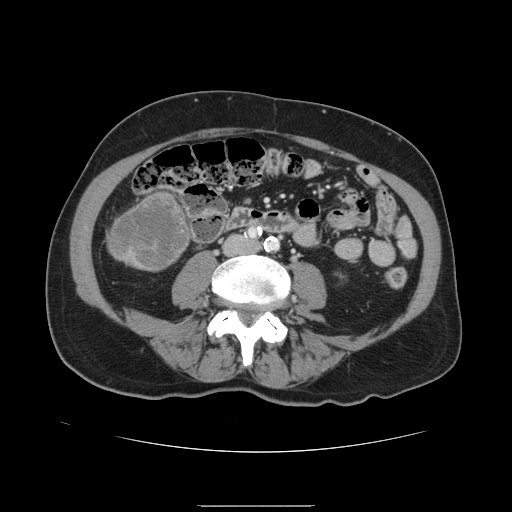
CT slice

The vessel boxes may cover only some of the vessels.
The liver tumor is bounded by (111, 195, 187, 269).